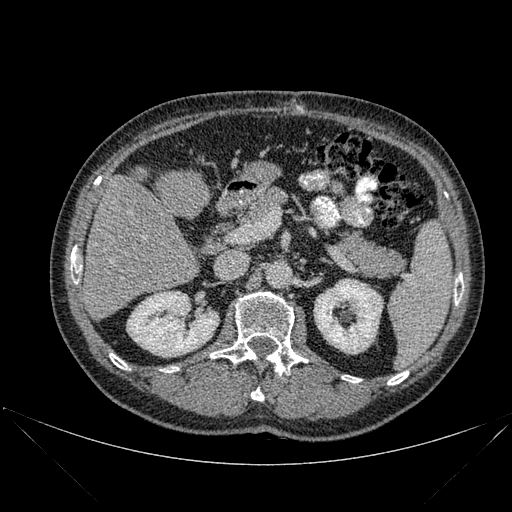

Computed tomography

2 kidney regions are located at 314:279:382:353, 127:291:218:356. 2 liver regions are located at 84:169:209:319, 129:167:150:179. 8 bone regions are bounded by 210:292:307:375, 342:375:360:382, 71:247:80:283, 251:387:263:400, 387:371:408:384, 161:367:178:372, 454:274:463:305, 109:353:129:369.